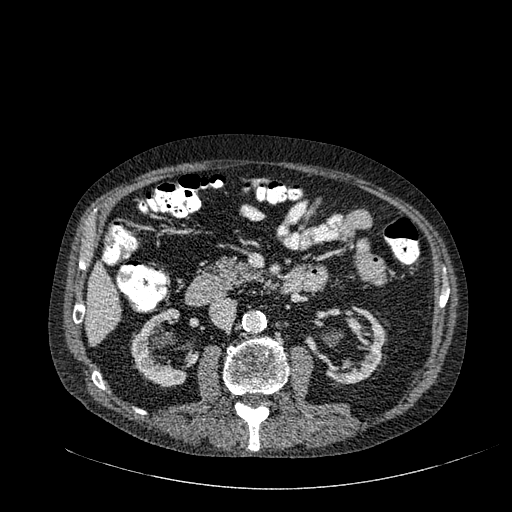

512x512 px | CT image | Abdomen

3 kidney regions are located at (189, 317, 198, 326), (131, 308, 197, 386), (317, 306, 386, 383). The liver is located at (87, 262, 119, 345).